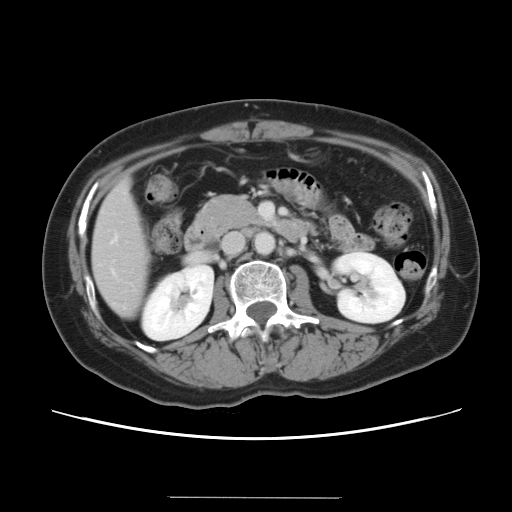
512x512 px. Abdomen. CT image.

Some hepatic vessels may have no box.
2 hepatic vessel regions appear at (110, 236, 117, 243), (112, 270, 113, 273).